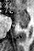 MR
Anterior hippocampus at (x1=11, y1=7, x2=28, y2=23).
Posterior hippocampus at (x1=19, y1=23, x2=28, y2=28).